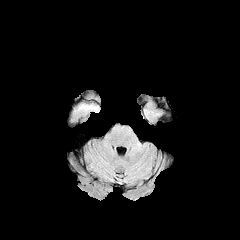
FLAIR MRI.
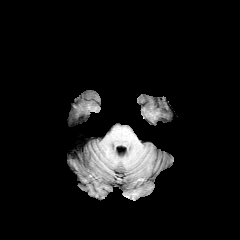
Same slice, T1-weighted MR image.
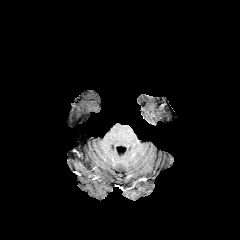
Post-contrast T1-weighted MRI.
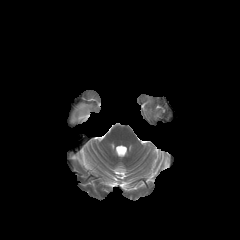
Same slice, T2-weighted MRI.
Head
edema: box=[75, 104, 98, 119]